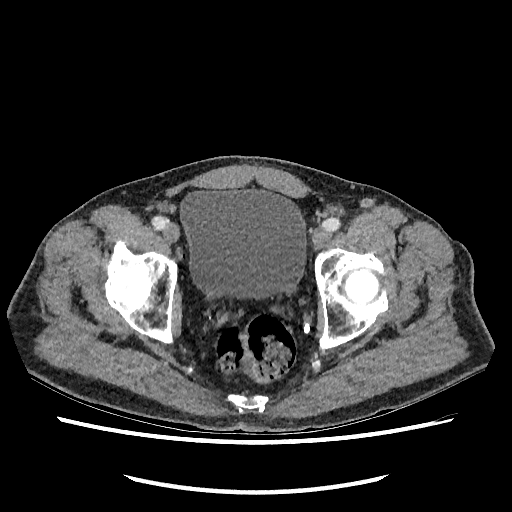

Lower abdomen. Image size 512x512. CT scan slice.

Urinary bladder at x1=180 y1=188 x2=306 y2=298.